MRI slice | Heart | Image size 320x320

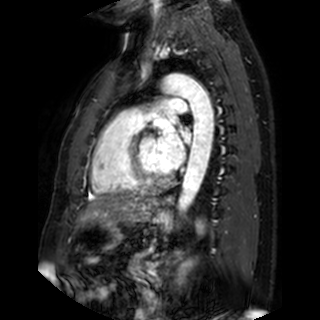 3 left atrium regions appear at 157, 121, 184, 170; 168, 114, 179, 123; 183, 131, 191, 142.